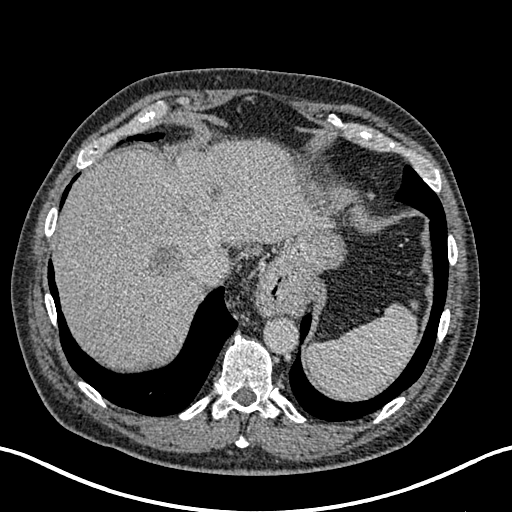

CT.
liver:
  - rect(55, 142, 335, 368)
focal_liver_lesion:
  - rect(146, 242, 183, 278)
  - rect(177, 197, 210, 218)
  - rect(206, 185, 222, 199)
  - rect(123, 350, 135, 363)